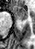
MR image, Image size 35x49, Hippocampus
• anterior hippocampus: x1=14, y1=6, x2=27, y2=20